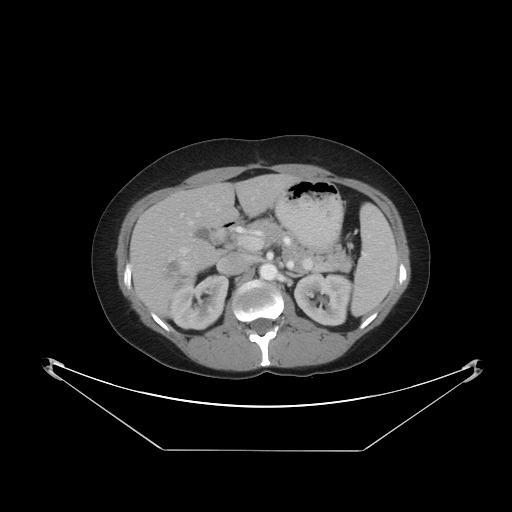 CT scan slice. Abdomen. 512x512 px.
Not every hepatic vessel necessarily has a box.
liver tumor: left=168, top=262, right=181, bottom=276 | hepatic vessel: left=170, top=229, right=172, bottom=230; left=256, top=190, right=258, bottom=192; left=179, top=247, right=188, bottom=254; left=188, top=220, right=192, bottom=224; left=251, top=198, right=253, bottom=199; left=216, top=208, right=220, bottom=210; left=209, top=203, right=211, bottom=206; left=196, top=212, right=199, bottom=215; left=168, top=257, right=173, bottom=260; left=180, top=214, right=182, bottom=216; left=181, top=262, right=187, bottom=264